Liver. CT slice. 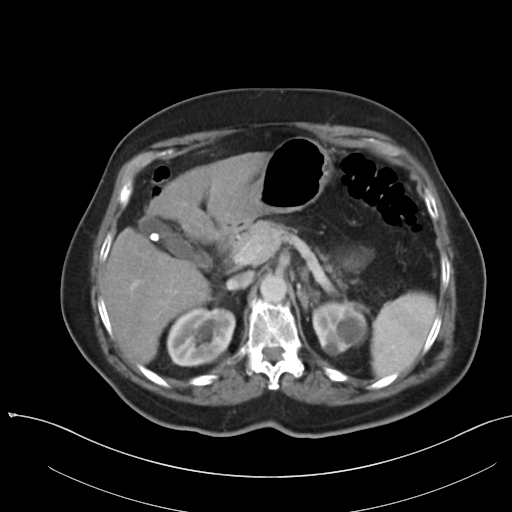

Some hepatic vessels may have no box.
<segmentation>
  <hepatic_vessel>rect(200, 293, 203, 298); rect(150, 338, 152, 341); rect(130, 280, 142, 294)</hepatic_vessel>
</segmentation>